Computed tomography. Slice 510/896.

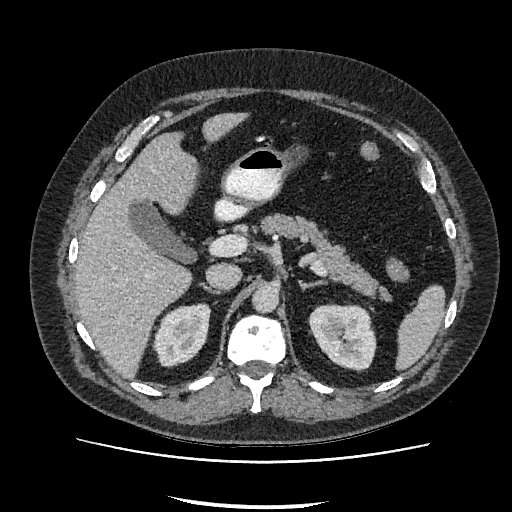
Kidney = (x1=310, y1=306, x2=374, y2=368), (x1=155, y1=305, x2=209, y2=365).
Liver = (x1=77, y1=132, x2=197, y2=378), (x1=205, y1=113, x2=245, y2=141).